Computed tomography. 512x512. 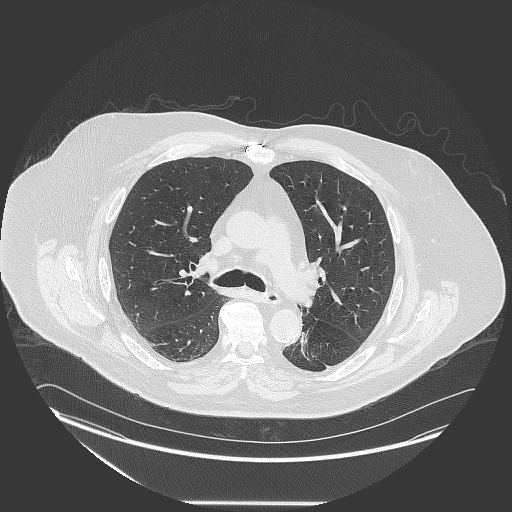
The lung tumor lies within 300,328,322,361.